Image size 320x320, MR

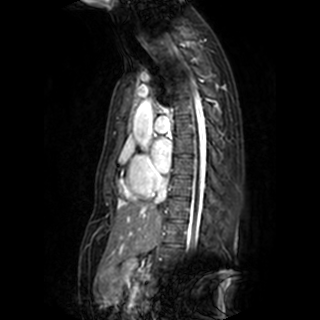
The left atrium is located at l=152, t=138, r=172, b=172.